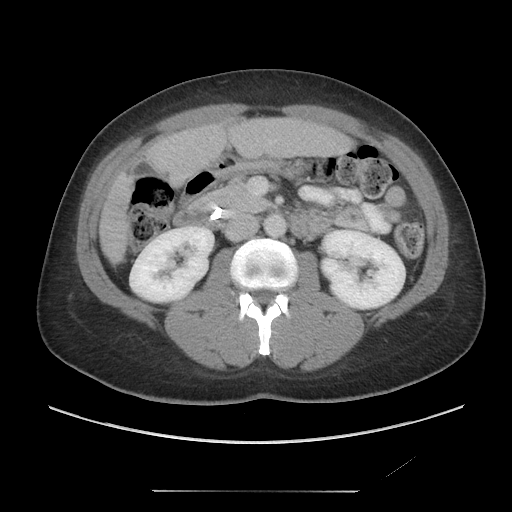

Computed tomography. Abdomen.

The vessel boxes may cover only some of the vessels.
The hepatic vessel is located at (x1=180, y1=146, x2=183, y2=148).